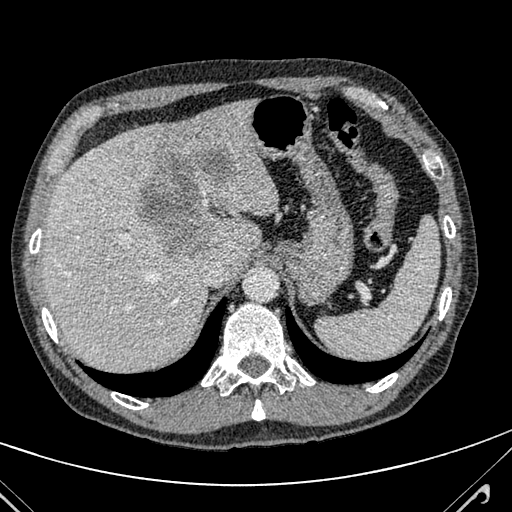 Liver; 512x512 px; CT image
The focal liver lesion appears at rect(138, 142, 233, 260). The liver is located at rect(42, 102, 278, 371).